CT scan slice; Liver

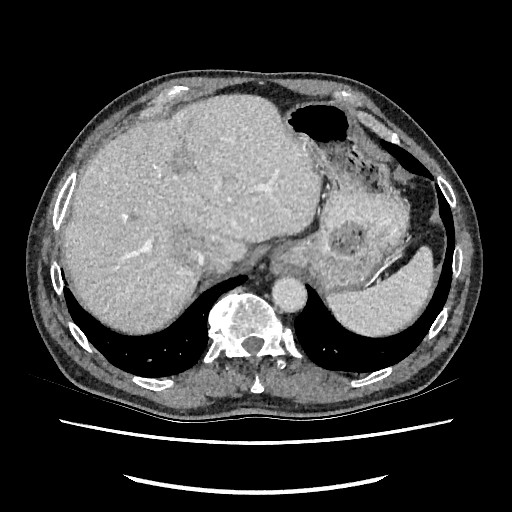
liver: <box>64,96,320,330</box> | hepatic lesion: <box>171,228,206,266</box>, <box>171,149,196,172</box>